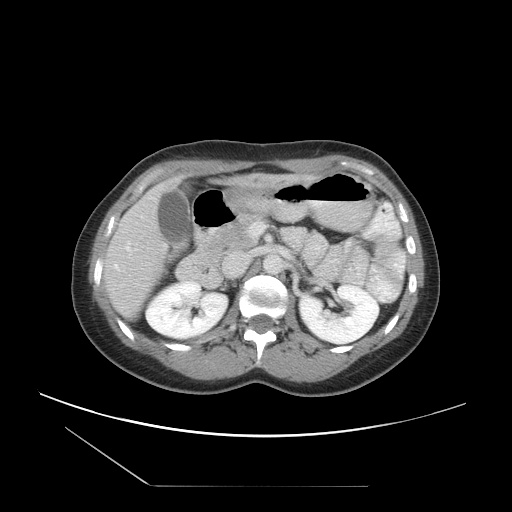 Abdomen | CT
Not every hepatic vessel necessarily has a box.
hepatic vessel: <box>151,198,156,199</box>, <box>249,232,259,235</box>, <box>225,253,248,274</box>, <box>162,243,166,251</box>, <box>116,265,119,269</box>, <box>126,243,129,249</box>